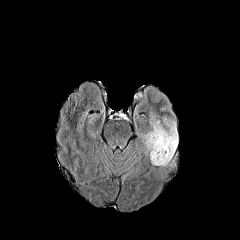
FLAIR MR.
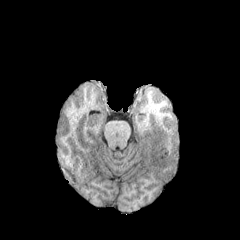
T1-weighted MR image of the same slice.
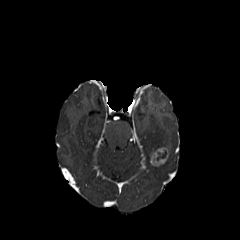
Same slice, post-contrast T1-weighted MRI.
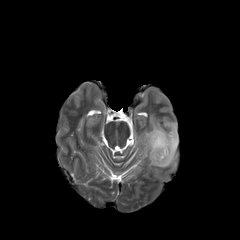
T2-weighted MRI of the same slice.
240x240
enhancing tumor: {"x1": 150, "y1": 147, "x2": 169, "y2": 165} | edema: {"x1": 140, "y1": 119, "x2": 177, "y2": 168}